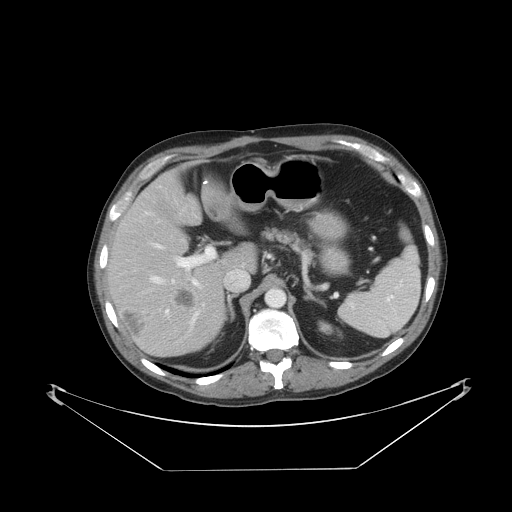
Computed tomography. Abdomen. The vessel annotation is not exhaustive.
Findings:
* liver tumor: {"x1": 124, "y1": 311, "x2": 153, "y2": 336}, {"x1": 177, "y1": 289, "x2": 193, "y2": 308}
* hepatic vessel: {"x1": 189, "y1": 311, "x2": 198, "y2": 329}, {"x1": 171, "y1": 279, "x2": 174, "y2": 282}, {"x1": 191, "y1": 279, "x2": 201, "y2": 287}, {"x1": 145, "y1": 211, "x2": 153, "y2": 215}, {"x1": 150, "y1": 276, "x2": 164, "y2": 283}, {"x1": 165, "y1": 309, "x2": 169, "y2": 317}, {"x1": 151, "y1": 243, "x2": 163, "y2": 248}, {"x1": 156, "y1": 220, "x2": 160, "y2": 223}, {"x1": 202, "y1": 303, "x2": 204, "y2": 305}